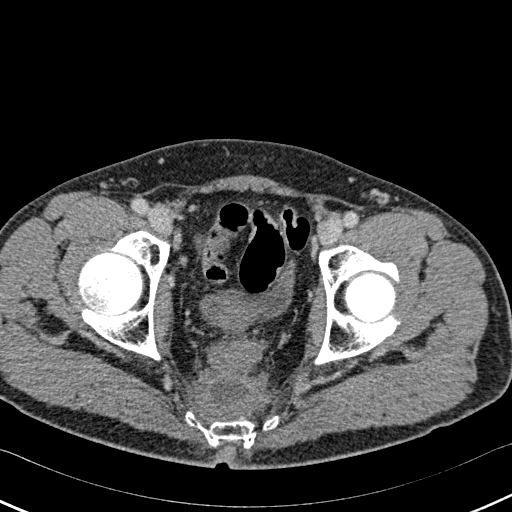 CT image
4 bone regions are bounded by (left=315, top=246, right=402, bottom=363), (left=78, top=231, right=169, bottom=359), (left=262, top=416, right=278, bottom=431), (left=185, top=412, right=259, bottom=447). The urinary bladder appears at (left=202, top=261, right=294, bottom=331).